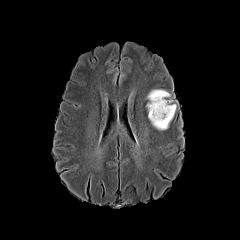
FLAIR MR image.
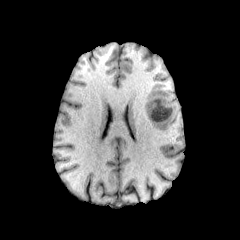
T1-weighted magnetic resonance.
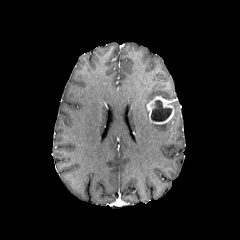
Post-contrast T1-weighted MR image.
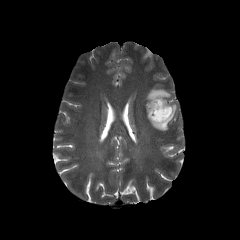
T2-weighted MR image.
<segmentation>
  <edema><box>151,115,173,131</box>, <box>146,89,171,101</box></edema>
  <non-enhancing_tumor_core><box>151,100,172,121</box></non-enhancing_tumor_core>
  <enhancing_tumor><box>146,96,174,123</box></enhancing_tumor>
</segmentation>